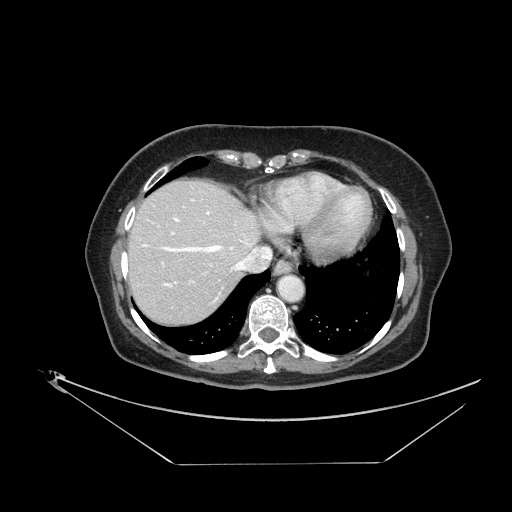

CT image
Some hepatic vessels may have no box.
Hepatic vessel: bounding box 163,282,176,286; 161,245,224,252; 157,224,159,226; 142,244,148,246; 162,262,163,264; 172,217,179,221; 228,246,233,249; 231,244,270,270; 191,200,194,200; 206,210,209,215; 170,232,174,234.